Slice index 39; 512x512 px; CT 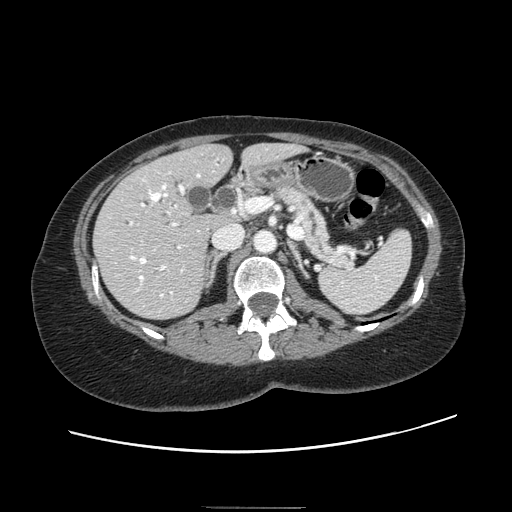
Pancreas at x1=277, y1=186, x2=352, y2=269.